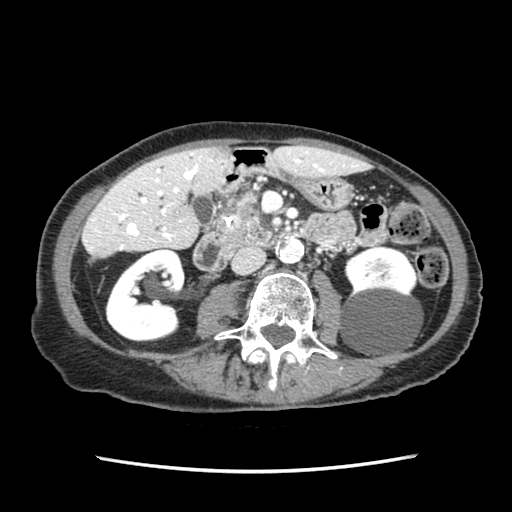
CT | Image size 512x512 | Abdomen

pancreas:
  - region(218, 190, 270, 243)
pancreatic_tumor:
  - region(241, 206, 248, 218)